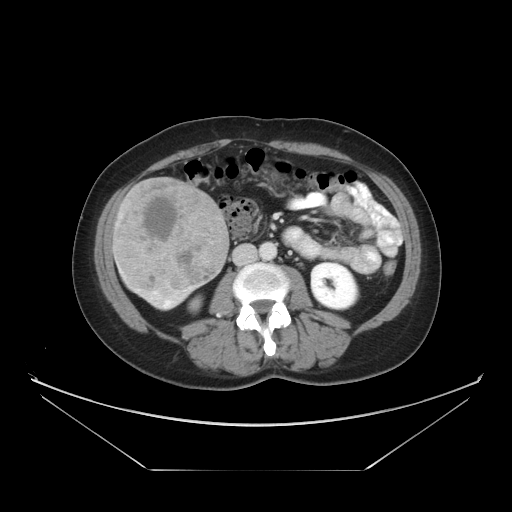 Computed tomography.

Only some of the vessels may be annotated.
Liver tumor at region(114, 179, 227, 293).